Slice index 385; CT image

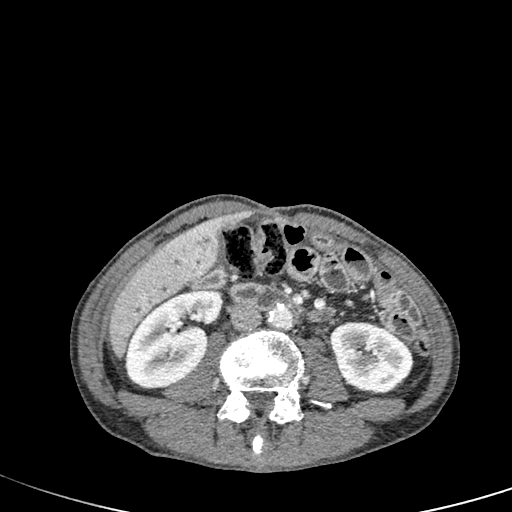 Segmented structures:
- liver: bbox(109, 218, 222, 357)
- focal liver lesion: bbox(222, 211, 250, 227)
- kidney: bbox(331, 323, 411, 391); bbox(126, 291, 221, 387)